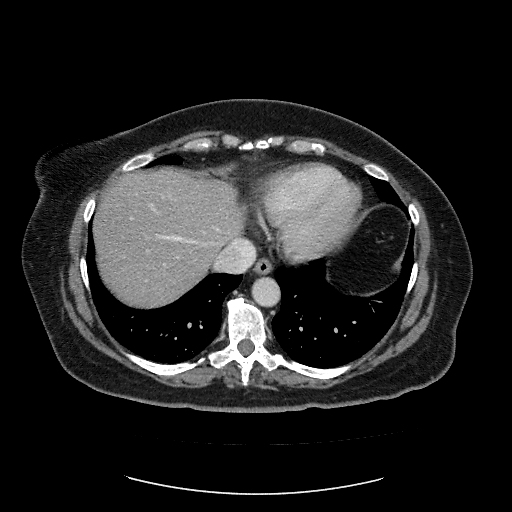

CT, 512x512 px, Liver

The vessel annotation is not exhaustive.
Findings:
* hepatic vessel: box=[150, 203, 157, 211]; box=[234, 240, 238, 242]; box=[131, 217, 132, 219]; box=[158, 235, 193, 242]; box=[147, 250, 150, 252]